Slice 512/908, CT
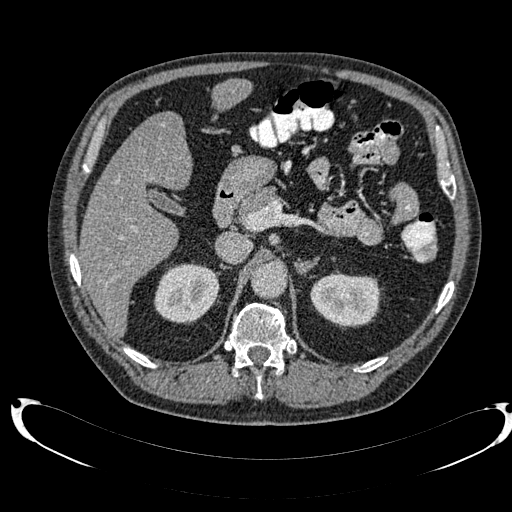

Kidney — box(310, 272, 379, 326); box(154, 264, 218, 323).
Liver — box(213, 80, 252, 109); box(80, 115, 191, 336).
Focal liver lesion — box(150, 114, 182, 139).